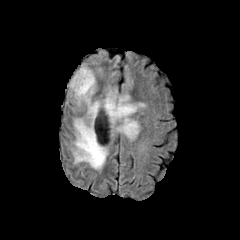
FLAIR MR image.
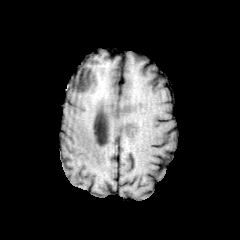
T1-weighted MR of the same slice.
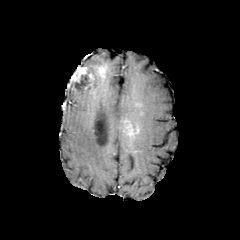
Post-contrast T1-weighted MR image.
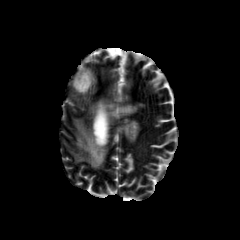
T2-weighted MRI.
Image size 240x240 | Brain
2 non-enhancing tumor core regions are located at x1=69, y1=70, x2=92, y2=90; x1=123, y1=121, x2=137, y2=135. The edema lies within x1=72, y1=73, x2=136, y2=169. The enhancing tumor appears at x1=71, y1=67, x2=87, y2=83.